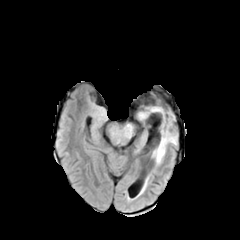
FLAIR MR image.
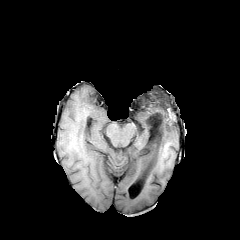
Same slice, T1-weighted magnetic resonance.
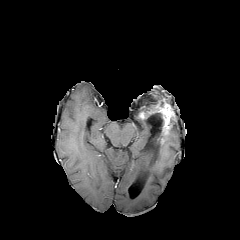
Post-contrast T1-weighted MRI.
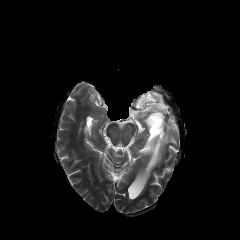
T2-weighted magnetic resonance of the same slice.
Head
• enhancing tumor: 139:100:173:143
• edema: 124:128:132:137, 144:113:157:125, 150:121:177:165
• non-enhancing tumor core: 154:112:162:140